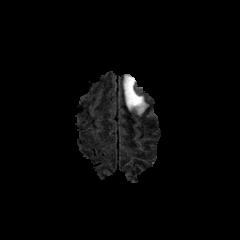
FLAIR MRI.
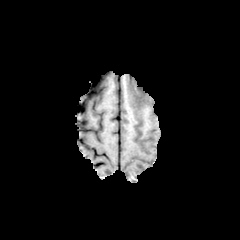
T1-weighted magnetic resonance.
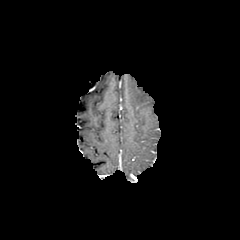
Post-contrast T1-weighted MRI of the same slice.
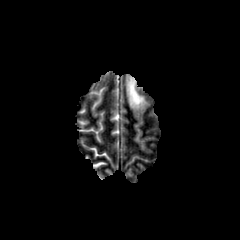
T2-weighted MR image.
Head
<segmentation>
  <edema><bbox>123, 76, 148, 113</bbox></edema>
</segmentation>